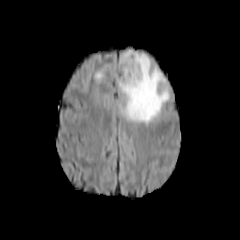
FLAIR MR image.
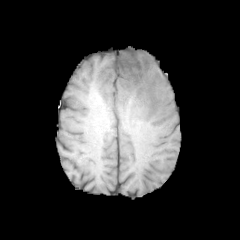
T1-weighted MR.
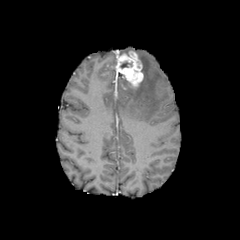
Post-contrast T1-weighted MRI of the same slice.
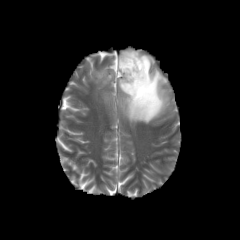
Same slice, T2-weighted MR image.
240x240 px
<segmentation>
  <enhancing_tumor>114, 50, 143, 86</enhancing_tumor>
  <edema>119, 52, 169, 123; 94, 72, 105, 79</edema>
  <non-enhancing_tumor_core>120, 60, 133, 69; 116, 74, 137, 89</non-enhancing_tumor_core>
</segmentation>